FLAIR MRI.
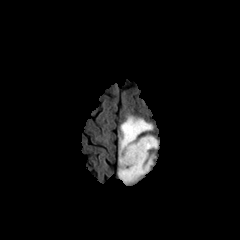
T1-weighted magnetic resonance.
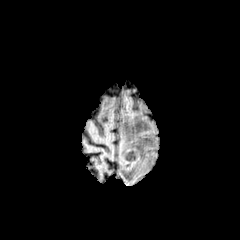
Post-contrast T1-weighted MR image.
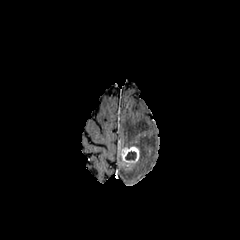
T2-weighted MR.
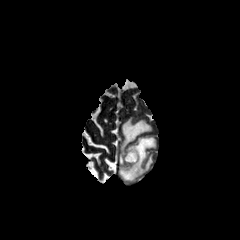
Brain
enhancing_tumor:
  - (118, 147, 139, 166)
edema:
  - (119, 115, 156, 185)
non-enhancing_tumor_core:
  - (125, 151, 136, 160)